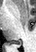 Magnetic resonance; Medial temporal lobe

The posterior hippocampus appears at (x1=13, y1=39, x2=21, y2=44).